Field of view 240x240 mm, Slice index 84
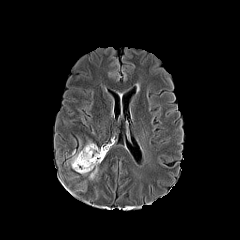
FLAIR MR.
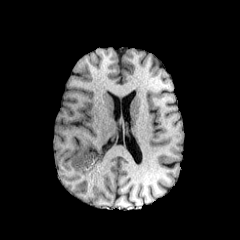
T1-weighted MR image.
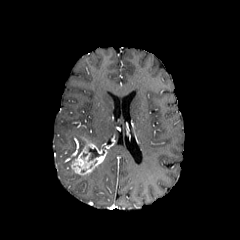
Post-contrast T1-weighted MR image.
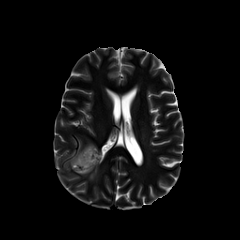
T2-weighted MR image.
Edema — [89,167,98,179].
Non-enhancing tumor core — [88,146,102,162], [69,148,81,164].
Enhancing tumor — [71,143,105,174].